Field of view 500 mm wide, 5.00 mm slice spacing, Computed tomography, Slice 38 of 55

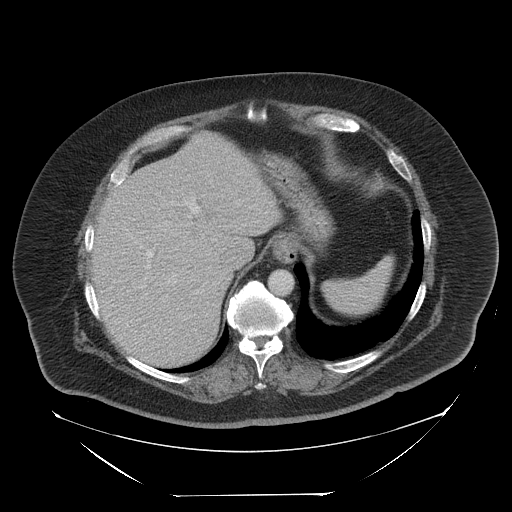

The spleen lies within region(321, 257, 393, 315).